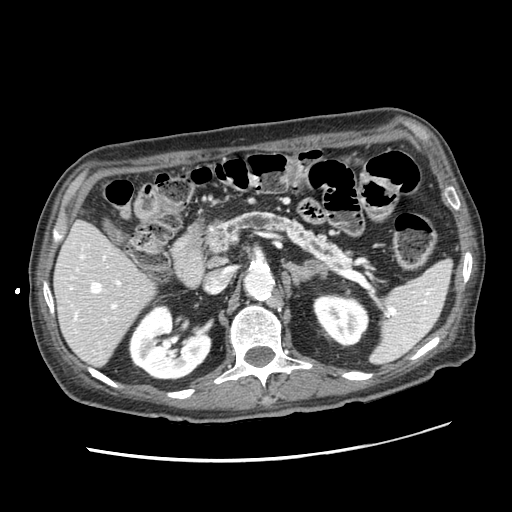 CT

The pancreatic tumor is located at box=[210, 227, 227, 249]. The pancreas is located at box=[209, 212, 349, 266].